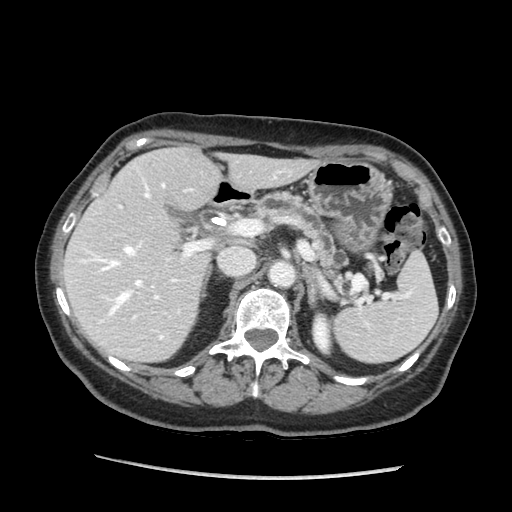
Computed tomography, Abdomen
Pancreas — (left=258, top=193, right=348, bottom=290).